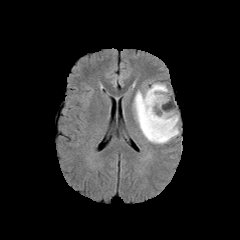
FLAIR MR image.
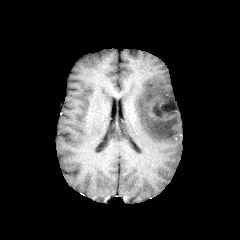
T1-weighted magnetic resonance.
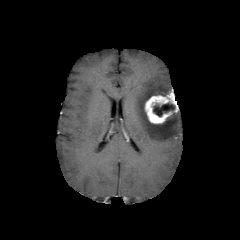
Post-contrast T1-weighted MRI of the same slice.
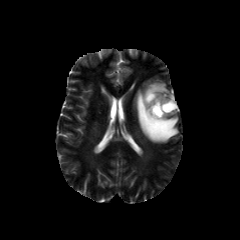
T2-weighted MR image.
{
  "non-enhancing_tumor_core": [
    "bbox=[153, 103, 174, 116]"
  ],
  "enhancing_tumor": [
    "bbox=[144, 89, 178, 124]"
  ],
  "edema": [
    "bbox=[134, 80, 179, 144]"
  ]
}